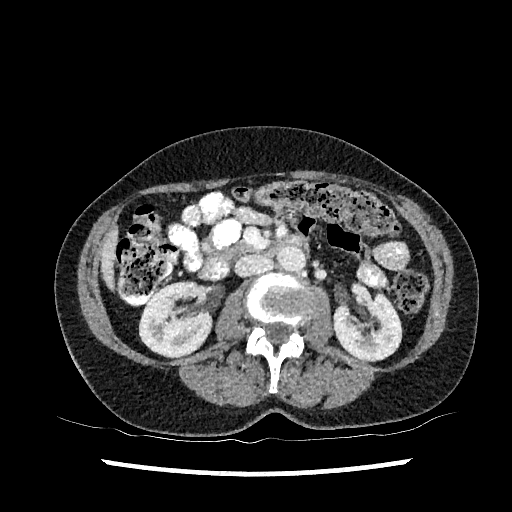 Computed tomography
liver: l=101, t=228, r=117, b=289 | kidney: l=334, t=295, r=401, b=360; l=140, t=283, r=210, b=356